FLAIR MRI.
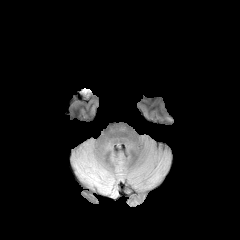
T1-weighted magnetic resonance.
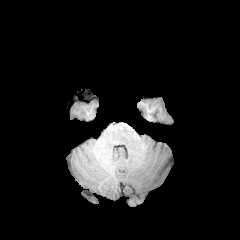
Post-contrast T1-weighted MRI.
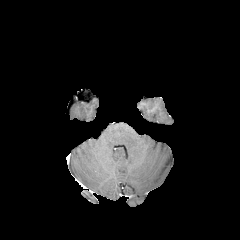
T2-weighted MR image.
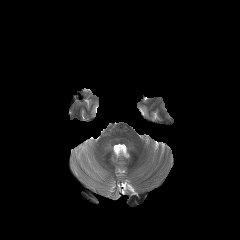
Brain; 240x240 px
edema:
  - left=90, top=150, right=102, bottom=176
  - left=100, top=180, right=113, bottom=192